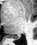

MRI | 37x45 px
posterior_hippocampus:
  - left=13, top=36, right=20, bottom=39